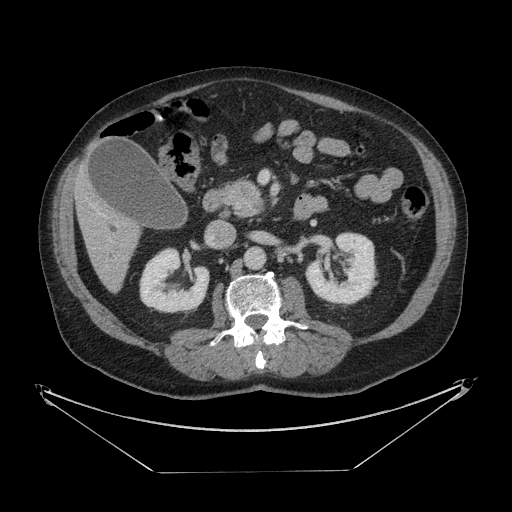
CT scan slice | Abdomen

Pancreas — l=235, t=182, r=261, b=215.
Pancreatic tumor — l=237, t=182, r=257, b=201.